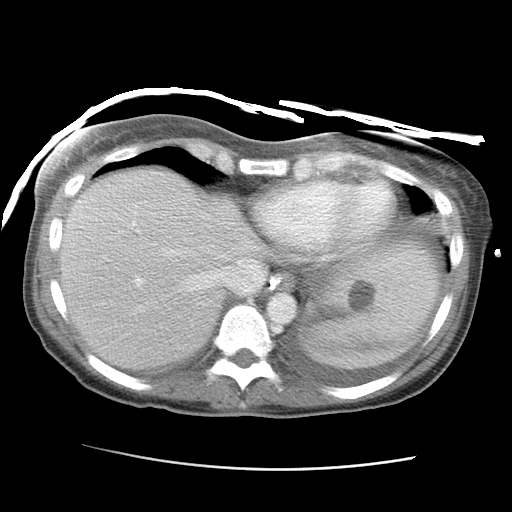
CT slice. Abdomen.

<segmentation>
  <focal_liver_lesion>[348,280,375,311]</focal_liver_lesion>
  <liver>[58,169,261,368], [335,246,436,337]</liver>
</segmentation>